Brain; Slice index 130; Field of view 240x240 mm
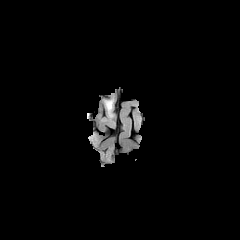
FLAIR MR image.
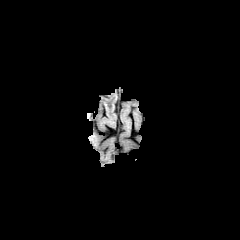
T1-weighted MR of the same slice.
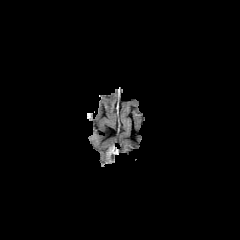
Same slice, post-contrast T1-weighted magnetic resonance.
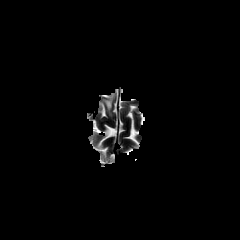
Same slice, T2-weighted MR image.
The edema is at bbox=[100, 95, 114, 122]. The non-enhancing tumor core is bounded by bbox=[106, 98, 112, 111].